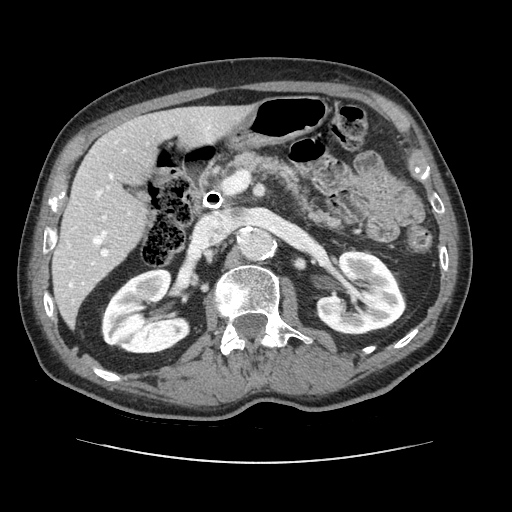
CT slice; Abdomen

The pancreas is bounded by region(229, 153, 340, 228).